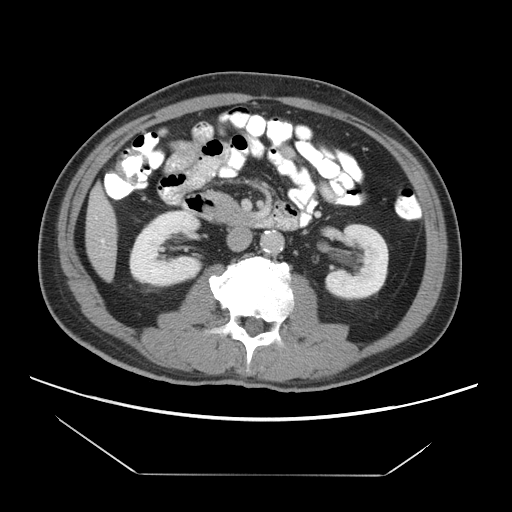 CT image | Liver
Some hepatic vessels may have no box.
Segmented structures:
* hepatic vessel: 97,207,98,209; 100,239,107,255; 95,216,97,218